CT scan slice | Image size 512x512 | Slice 32 of 95

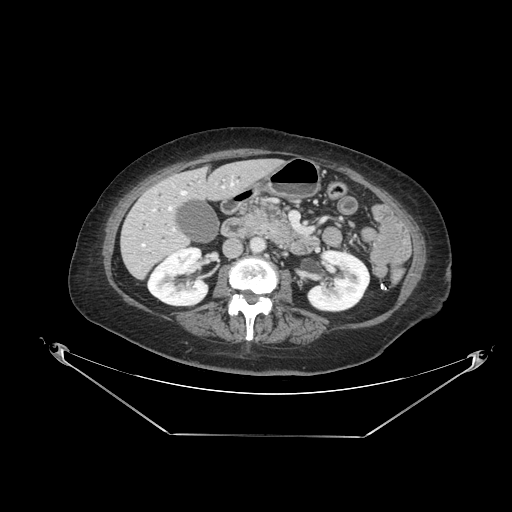

The pancreas lies within [x1=246, y1=206, x2=286, y2=241].